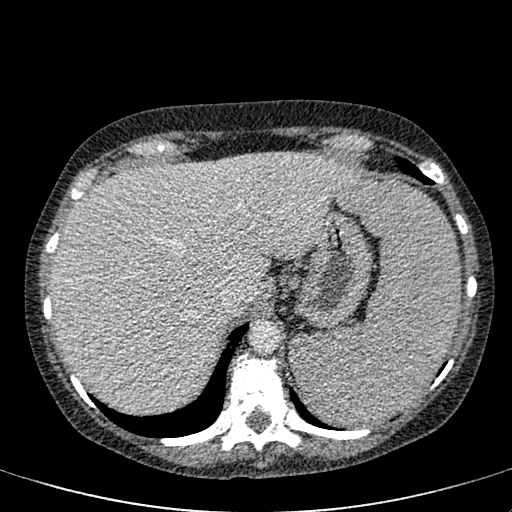

512x512 px, CT scan slice
Segmented structures:
• liver: {"x1": 53, "y1": 154, "x2": 359, "y2": 412}